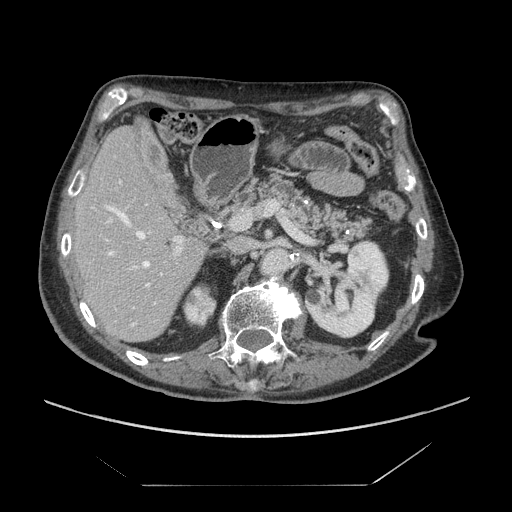

Abdomen; Image size 512x512; CT scan slice
Pancreas at 214, 171, 379, 245.